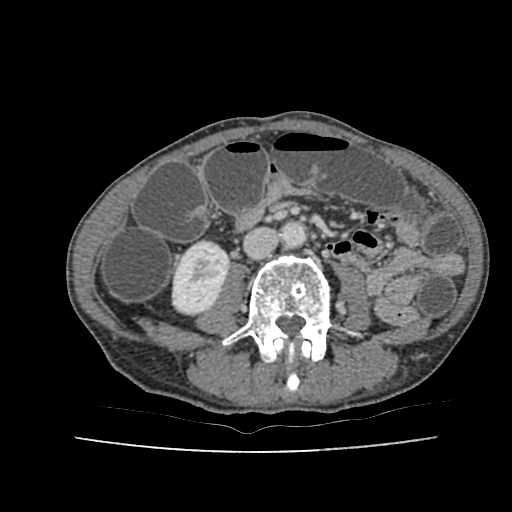
512x512; CT
The kidney appears at 173 242 228 312.